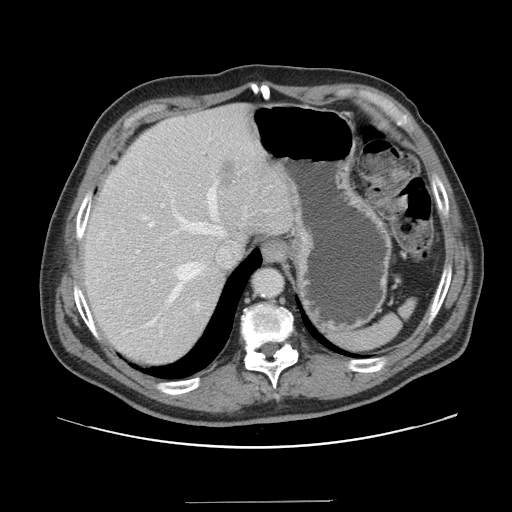
Abdomen. 512x512 px. Computed tomography. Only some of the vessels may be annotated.
{"hepatic_vessel": ["rect(175, 214, 223, 235)", "rect(168, 263, 203, 302)", "rect(136, 250, 139, 252)", "rect(149, 222, 153, 226)", "rect(142, 216, 146, 219)", "rect(149, 321, 153, 324)", "rect(152, 280, 154, 282)", "rect(162, 204, 163, 206)", "rect(207, 185, 216, 220)"], "liver_tumor": ["rect(218, 161, 237, 189)"]}